CT image | Image width 367 mm | 512x512
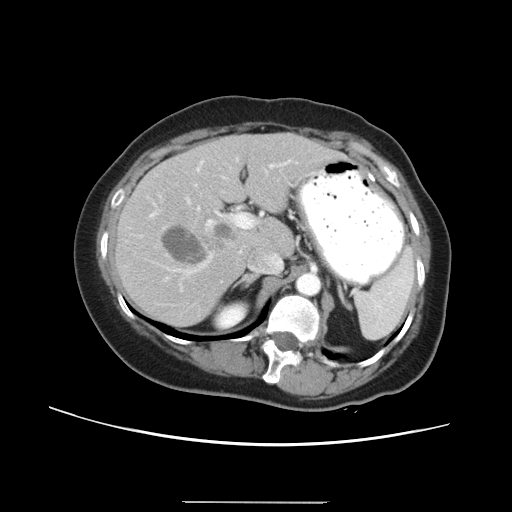
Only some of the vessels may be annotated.
9 hepatic vessel regions are bounded by region(230, 213, 254, 228); region(186, 198, 189, 201); region(199, 263, 205, 267); region(207, 220, 212, 225); region(270, 164, 272, 167); region(216, 211, 218, 214); region(172, 269, 196, 273); region(197, 207, 199, 209); region(197, 168, 199, 170). 2 liver tumor regions are located at region(216, 226, 228, 235); region(161, 226, 204, 264).